Computed tomography. Image width 442 mm. 512x512 px.

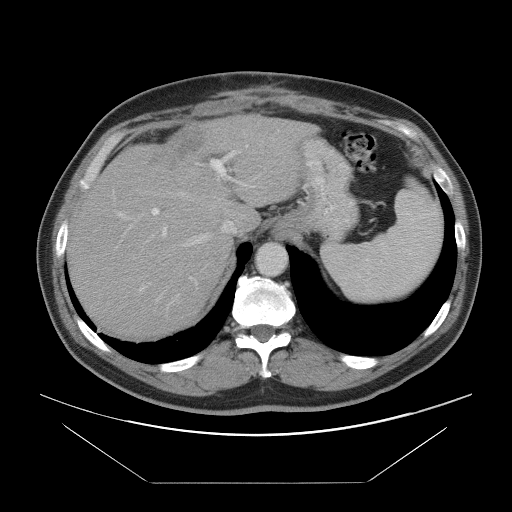

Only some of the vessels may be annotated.
Liver tumor at {"x1": 148, "y1": 125, "x2": 206, "y2": 170}.
Top 15 of 16 hepatic vessel regions at {"x1": 129, "y1": 225, "x2": 131, "y2": 227}, {"x1": 158, "y1": 293, "x2": 162, "y2": 299}, {"x1": 246, "y1": 145, "x2": 247, "y2": 146}, {"x1": 236, "y1": 169, "x2": 237, "y2": 170}, {"x1": 148, "y1": 282, "x2": 150, "y2": 284}, {"x1": 190, "y1": 277, "x2": 196, "y2": 284}, {"x1": 152, "y1": 208, "x2": 158, "y2": 214}, {"x1": 208, "y1": 151, "x2": 251, "y2": 186}, {"x1": 162, "y1": 229, "x2": 166, "y2": 235}, {"x1": 139, "y1": 287, "x2": 143, "y2": 291}, {"x1": 171, "y1": 294, "x2": 178, "y2": 302}, {"x1": 167, "y1": 305, "x2": 167, "y2": 309}, {"x1": 118, "y1": 212, "x2": 124, "y2": 216}, {"x1": 197, "y1": 163, "x2": 200, "y2": 164}, {"x1": 189, "y1": 239, "x2": 191, "y2": 241}.